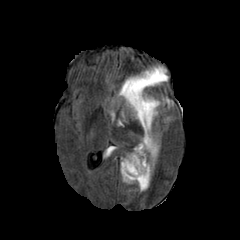
FLAIR MRI.
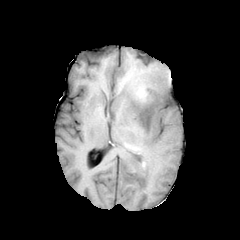
T1-weighted magnetic resonance.
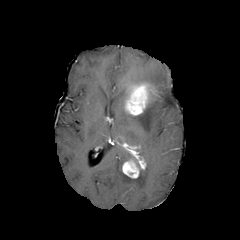
Same slice, post-contrast T1-weighted MRI.
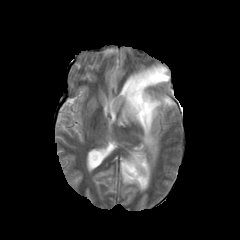
Same slice, T2-weighted MR image.
Edema — 120,94,172,190; 116,65,168,102.
Enhancing tumor — 126,83,149,115; 122,161,139,177.
Non-enhancing tumor core — 129,150,143,172.